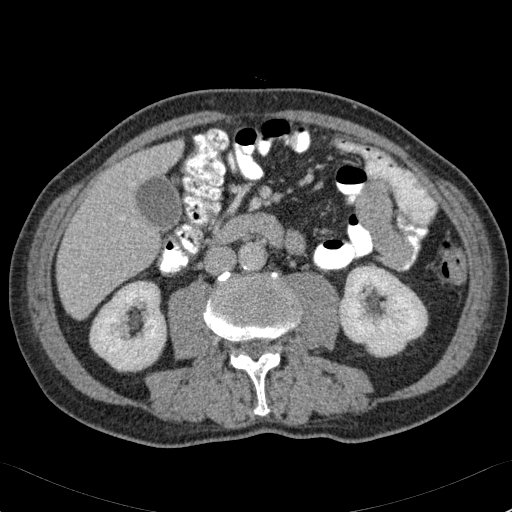
CT | 512x512
kidney: l=90, t=282, r=165, b=370; l=339, t=266, r=426, b=356 | liver: l=57, t=144, r=178, b=317